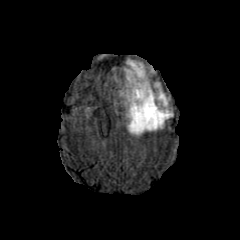
FLAIR MR.
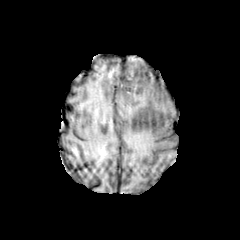
T1-weighted MR.
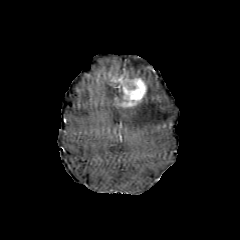
Same slice, post-contrast T1-weighted MR image.
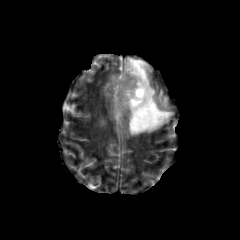
T2-weighted MR image.
Head
{
  "edema": [
    "x1=124 y1=58 x2=173 y2=135"
  ],
  "enhancing_tumor": [
    "x1=119 y1=74 x2=146 y2=106"
  ]
}